FLAIR magnetic resonance.
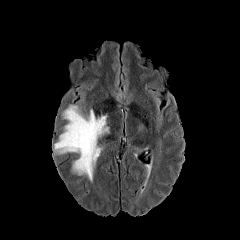
T1-weighted MR image.
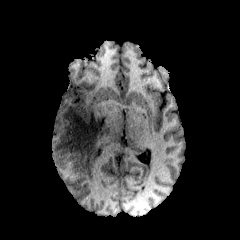
Post-contrast T1-weighted magnetic resonance.
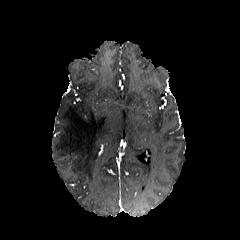
T2-weighted MRI.
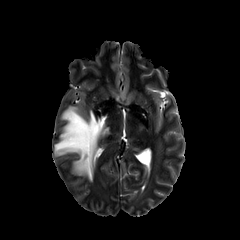
240x240 px.
edema: <box>53,105,109,183</box>